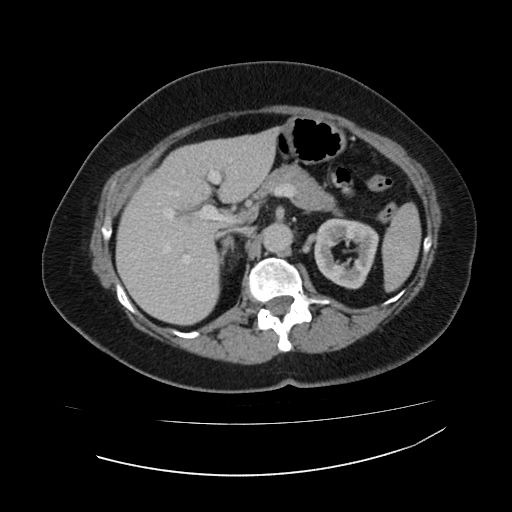
Computed tomography. 512x512 px. Liver. Kidney: (x1=315, y1=220, x2=378, y2=287).
Liver: (x1=116, y1=127, x2=277, y2=324).